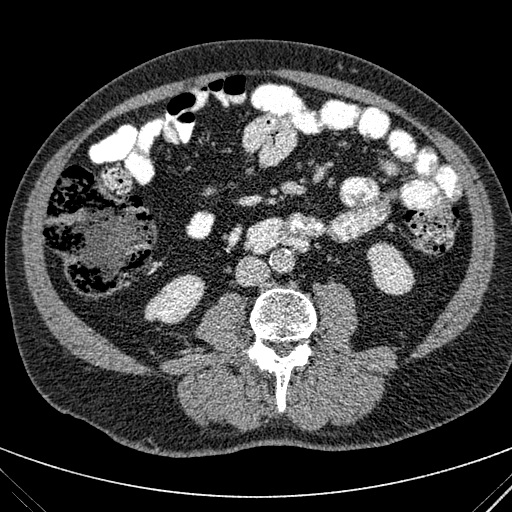

CT image
{
  "kidney": [
    "367 243 414 294",
    "145 275 204 323"
  ]
}